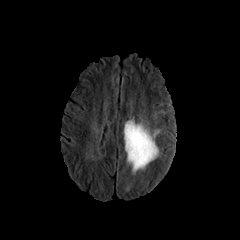
FLAIR magnetic resonance.
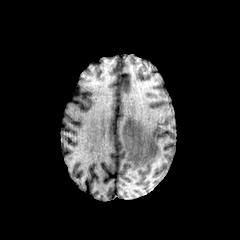
T1-weighted MRI.
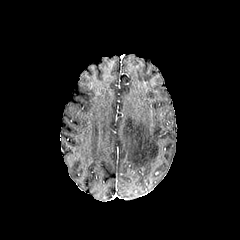
Post-contrast T1-weighted MRI.
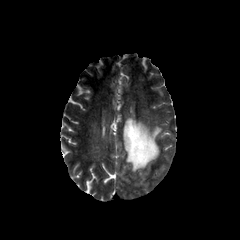
T2-weighted MR image.
Brain
The edema is at 123 119 160 175.